Image size 512x512, Computed tomography

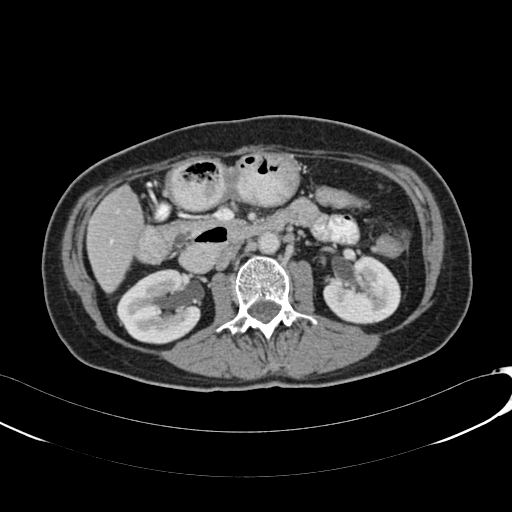

Kidney: bounding box [118, 270, 199, 342], [324, 257, 399, 322].
Liver: bounding box [87, 185, 143, 292].